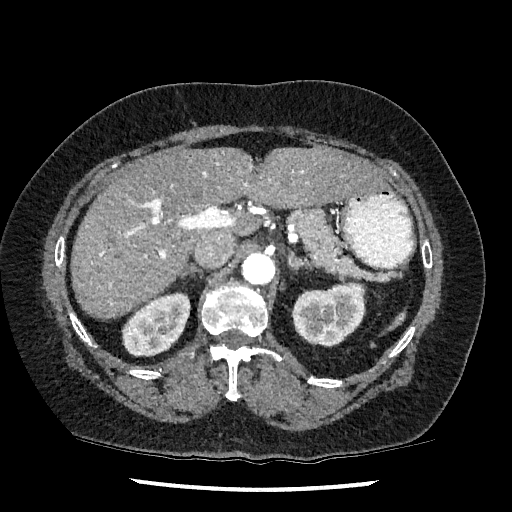 Abdomen | CT slice
Liver = region(71, 147, 385, 317).
Kidney = region(293, 283, 364, 345); region(123, 293, 189, 355).